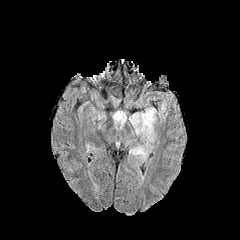
FLAIR magnetic resonance.
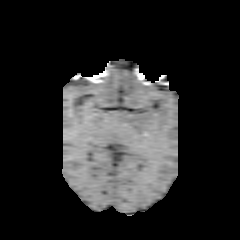
T1-weighted MR image.
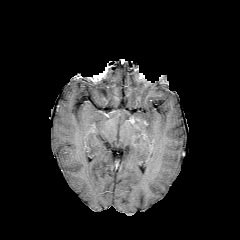
Same slice, post-contrast T1-weighted MR.
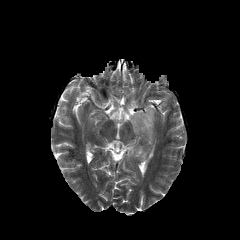
Same slice, T2-weighted MR.
Brain
Segmented structures:
- edema: bbox(129, 107, 157, 162); bbox(112, 111, 126, 128); bbox(159, 102, 166, 120)
- enhancing tumor: bbox(128, 115, 148, 131)